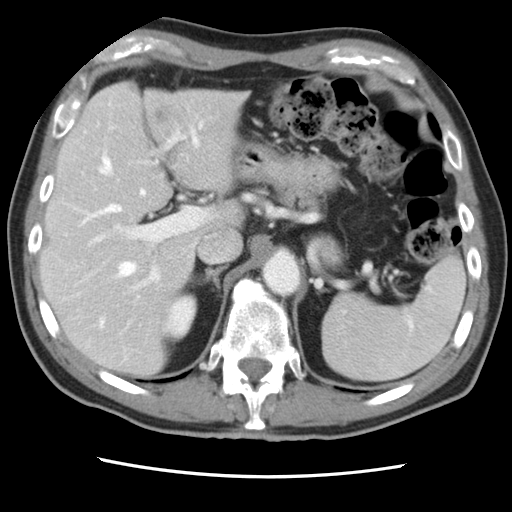 CT | 512x512 px
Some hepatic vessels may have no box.
hepatic vessel: 155:161:156:163, 110:127:113:129, 191:130:198:144, 135:268:159:287, 116:225:120:229, 168:139:170:141, 119:262:136:275, 101:157:111:173, 100:205:122:213, 199:123:202:127, 100:320:104:325, 82:212:94:224, 172:128:185:139, 141:189:145:194